Head
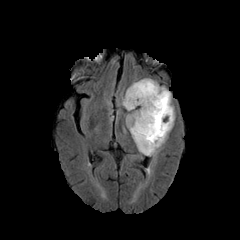
FLAIR magnetic resonance.
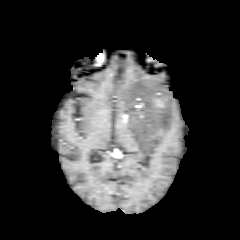
Same slice, T1-weighted MR image.
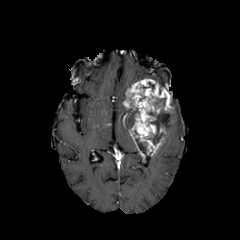
Post-contrast T1-weighted magnetic resonance of the same slice.
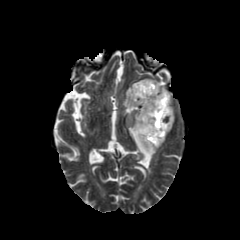
T2-weighted MRI of the same slice.
Non-enhancing tumor core — <bbox>146, 95, 171, 143</bbox>.
Enhancing tumor — <bbox>124, 79, 173, 153</bbox>.
Edema — <bbox>120, 81, 175, 159</bbox>.